Slice 21/32; 34x48; Field of view 34x48 mm; Magnetic resonance 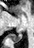 posterior hippocampus: (left=13, top=34, right=21, bottom=42)